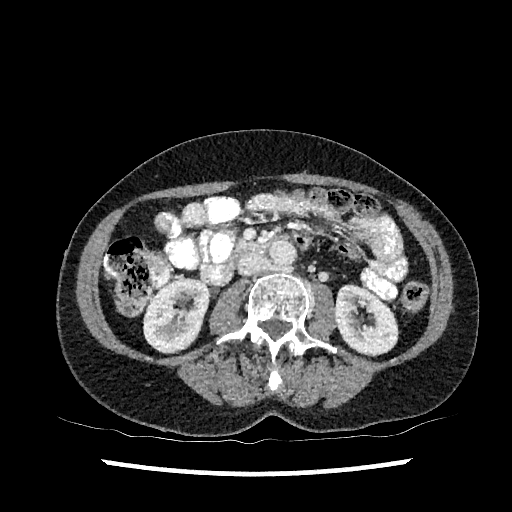

Computed tomography. 512x512 px.
2 kidney regions appear at [x1=335, y1=286, x2=397, y2=354], [x1=144, y1=279, x2=208, y2=352].